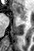

Hippocampus, MRI slice
Anterior hippocampus: <box>25,15,26,20</box>, <box>11,4,26,16</box>.